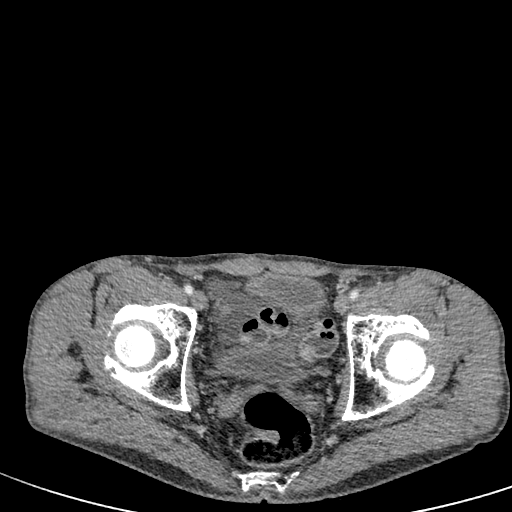
512x512, Computed tomography, Pelvis

Urinary bladder: 208:342:254:384, 245:273:324:390.